Field of view 240 mm wide, 1.00 mm slice spacing, Slice 103 of 155
FLAIR MRI.
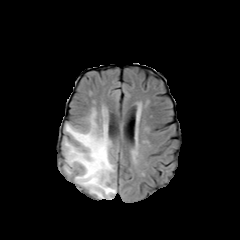
T1-weighted MR.
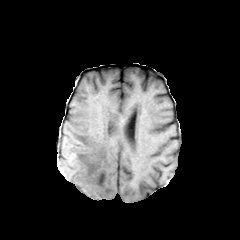
Post-contrast T1-weighted MRI.
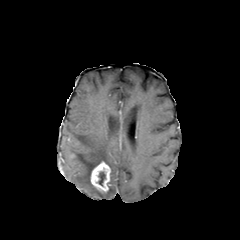
T2-weighted MR.
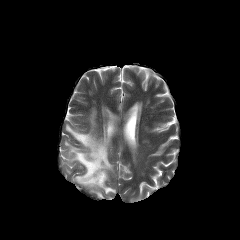
Segmented structures:
* non-enhancing tumor core: bbox=[89, 162, 100, 183]; bbox=[99, 172, 104, 184]
* enhancing tumor: bbox=[90, 161, 110, 192]
* edema: bbox=[62, 112, 116, 199]